Field of view 357x357 mm; Computed tomography

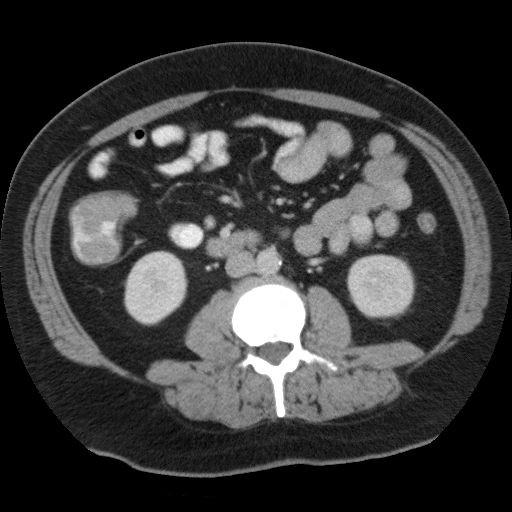 Annotated regions:
• colon tumor: 77, 193, 135, 263